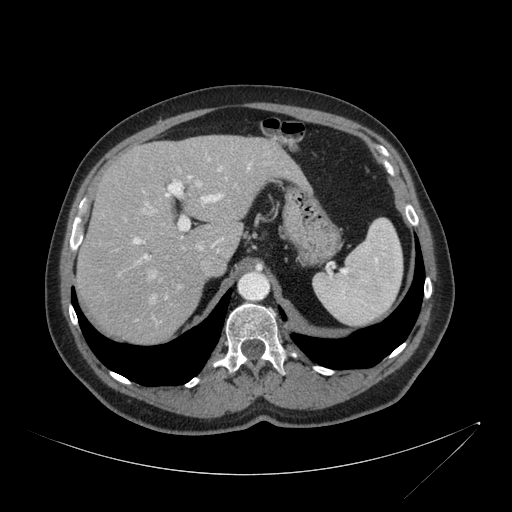

CT scan slice
The liver lies within rect(76, 136, 311, 343).